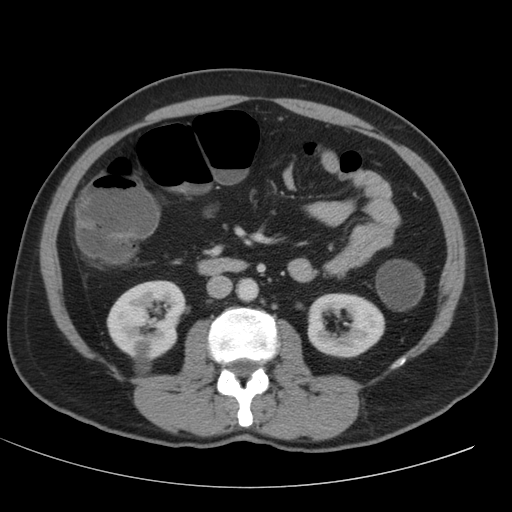
Image size 512x512; CT; Abdomen
kidney: 308 293 383 356, 107 281 184 358